MR | Medial temporal lobe

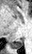
Segmented structures:
• posterior hippocampus: (10, 40, 22, 48)